Image size 240x240. Slice 65/155. Head.
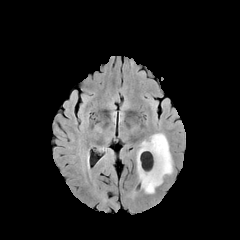
FLAIR MR.
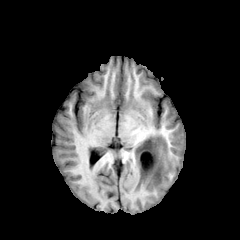
T1-weighted magnetic resonance.
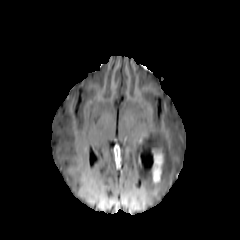
Post-contrast T1-weighted MR image of the same slice.
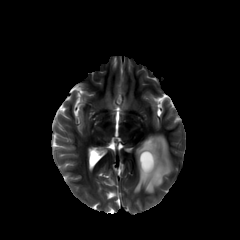
T2-weighted MR image of the same slice.
The enhancing tumor lies within left=153, top=153, right=162, bottom=183. The edema is bounded by left=136, top=133, right=173, bottom=193.